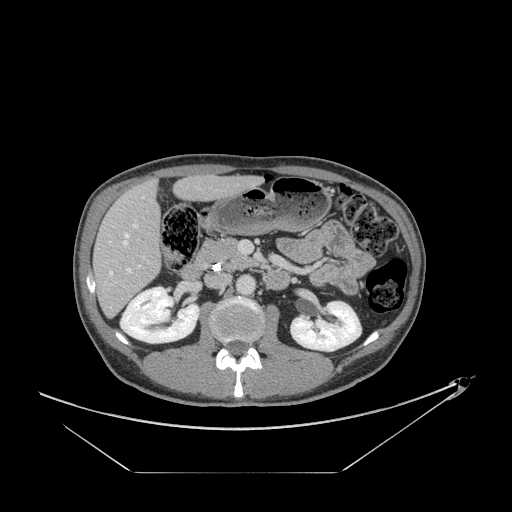
Abdomen | CT image
Pancreas — <box>197,239,236,262</box>.